Head, Slice 86/155, Image size 240x240
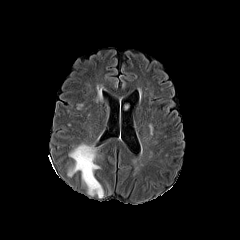
FLAIR MRI.
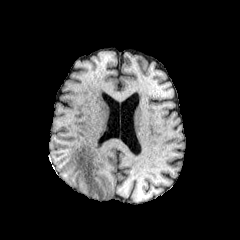
Same slice, T1-weighted MR.
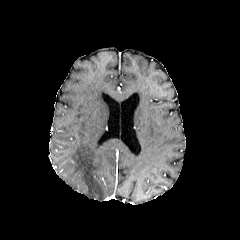
Post-contrast T1-weighted MR image of the same slice.
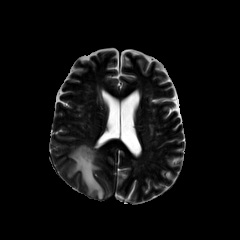
T2-weighted MRI.
Edema: 68,144,103,198.